Magnetic resonance
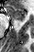 * anterior hippocampus: (8,5,25,20)